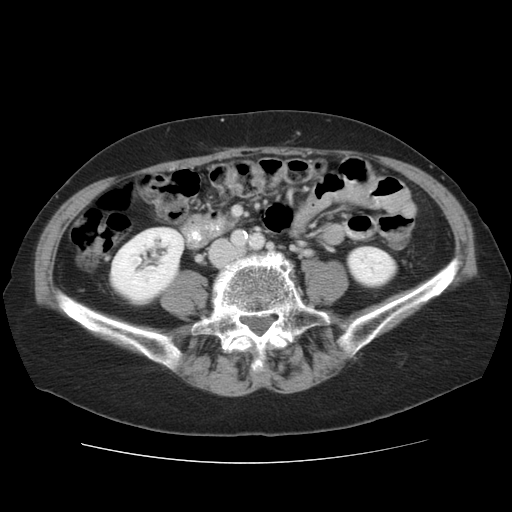 CT image. Abdomen. 2 kidney regions appear at x1=111, y1=228, x2=183, y2=299; x1=349, y1=247, x2=394, y2=287. 3 bone regions are located at x1=337, y1=256, x2=460, y2=356; x1=191, y1=250, x2=329, y2=383; x1=56, y1=291, x2=182, y2=370.